Brain
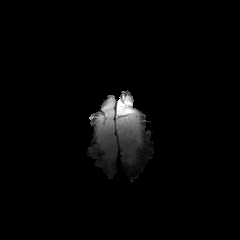
FLAIR MRI.
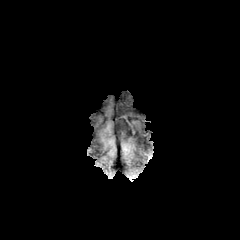
T1-weighted magnetic resonance of the same slice.
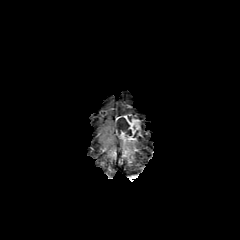
Post-contrast T1-weighted MR image.
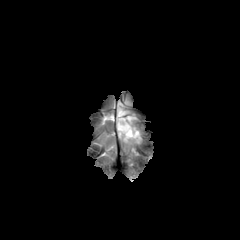
T2-weighted magnetic resonance.
The non-enhancing tumor core lies within l=116, t=117, r=131, b=135. The enhancing tumor is bounded by l=115, t=114, r=142, b=139.